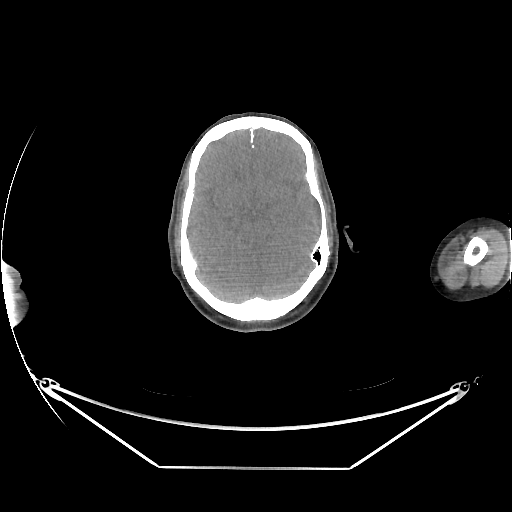

Brain, CT slice

The brain is bounded by box(186, 128, 321, 303).